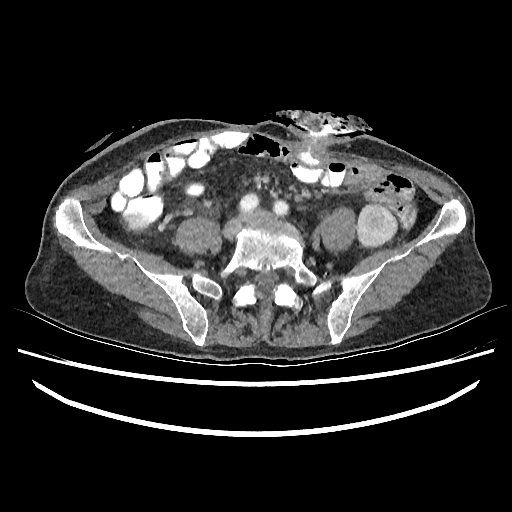
512x512 | Computed tomography
kidney: 357,205,396,245; 385,254,405,262